240x240 px. Brain.
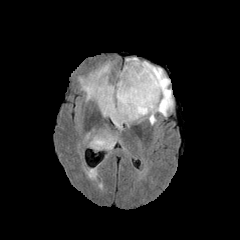
FLAIR MR.
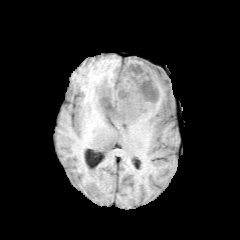
T1-weighted MR.
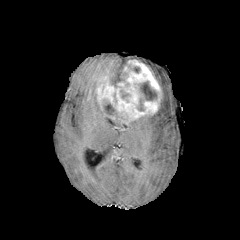
Post-contrast T1-weighted MRI.
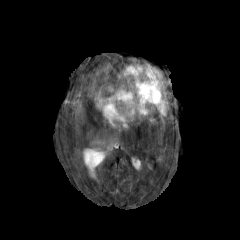
T2-weighted MR image.
Findings:
• enhancing tumor: rect(95, 60, 161, 124); rect(104, 115, 115, 121)
• edema: rect(113, 116, 125, 132); rect(124, 57, 173, 128); rect(90, 130, 117, 150); rect(78, 61, 112, 111)
• non-enhancing tumor core: rect(103, 102, 118, 115); rect(120, 90, 130, 101); rect(136, 81, 159, 111)